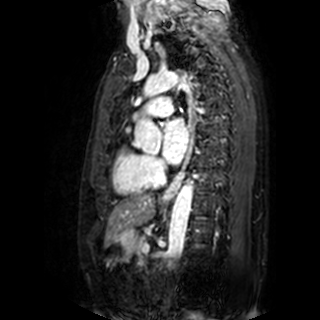
Heart, MRI

{"left_atrium": ["163,118,189,164"]}